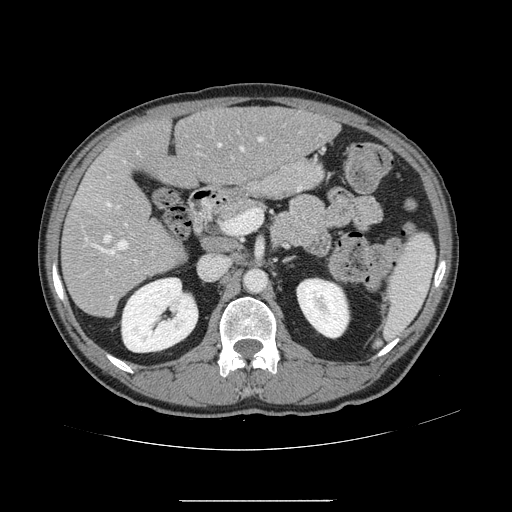

Liver | Computed tomography | Image size 512x512

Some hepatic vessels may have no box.
Hepatic vessel: [91, 240, 126, 256], [117, 206, 119, 207], [110, 296, 111, 298], [135, 259, 136, 261], [106, 202, 110, 206], [104, 235, 110, 242], [218, 143, 220, 146], [125, 224, 126, 225], [241, 147, 243, 150], [137, 151, 139, 153], [258, 137, 263, 140], [85, 238, 88, 242].